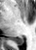 Magnetic resonance.

posterior hippocampus: x1=12 y1=36 x2=23 y2=44